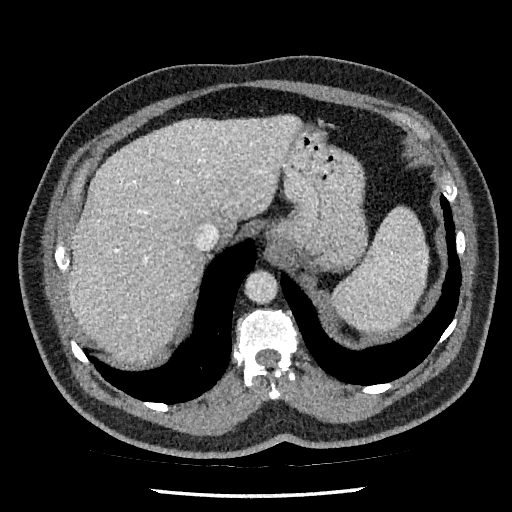 CT slice. 512x512.

{"liver": ["68:116:298:361"]}